Brain
FLAIR MRI.
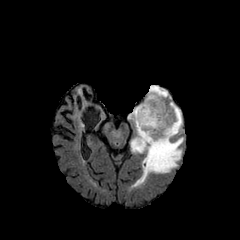
T1-weighted MR image.
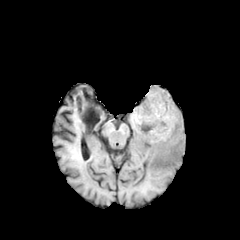
Post-contrast T1-weighted MR image.
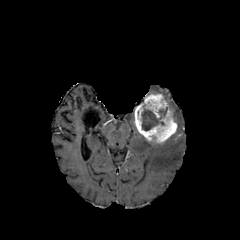
T2-weighted MR image.
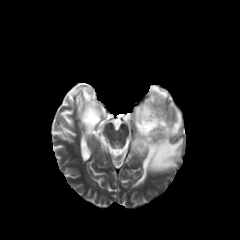
<segmentation>
  <non-enhancing_tumor_core>(158, 106, 170, 117), (142, 109, 158, 130)</non-enhancing_tumor_core>
  <edema>(130, 101, 183, 187), (148, 85, 171, 100), (127, 108, 134, 120)</edema>
  <enhancing_tumor>(134, 92, 177, 143)</enhancing_tumor>
</segmentation>